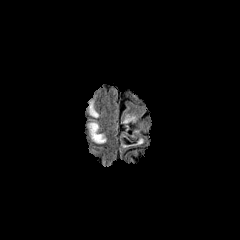
FLAIR magnetic resonance.
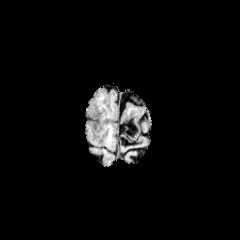
T1-weighted MR.
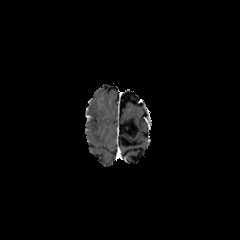
Same slice, post-contrast T1-weighted magnetic resonance.
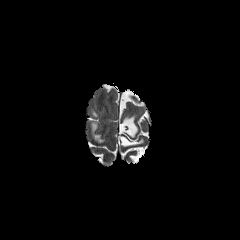
T2-weighted magnetic resonance.
Brain. Image size 240x240.
Edema = <box>88,122,105,143</box>, <box>88,100,97,117</box>.